Image size 512x512 | Image width 500 mm | Slice 160 of 299 | CT scan slice 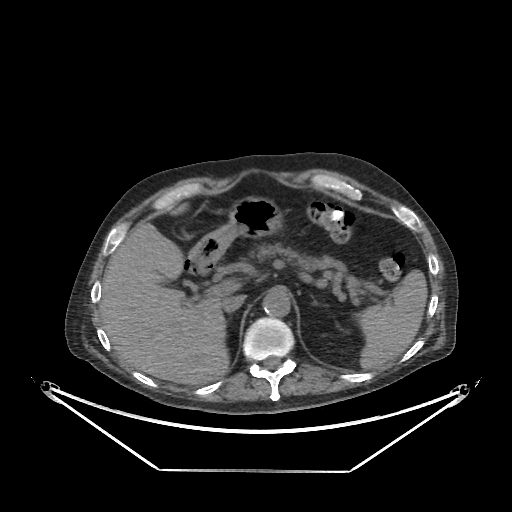

liver:
  - rect(92, 223, 240, 384)